FLAIR MR.
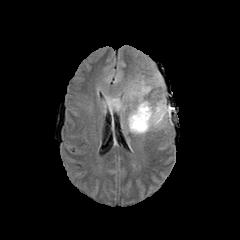
T1-weighted MRI.
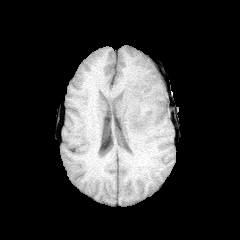
Post-contrast T1-weighted MR image.
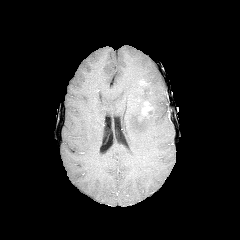
T2-weighted MR image.
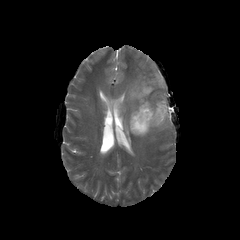
240x240
3 non-enhancing tumor core regions are located at (136, 80, 157, 121), (109, 100, 121, 110), (161, 102, 169, 116). The enhancing tumor is located at (142, 101, 153, 115). The edema lies within (102, 75, 171, 136).